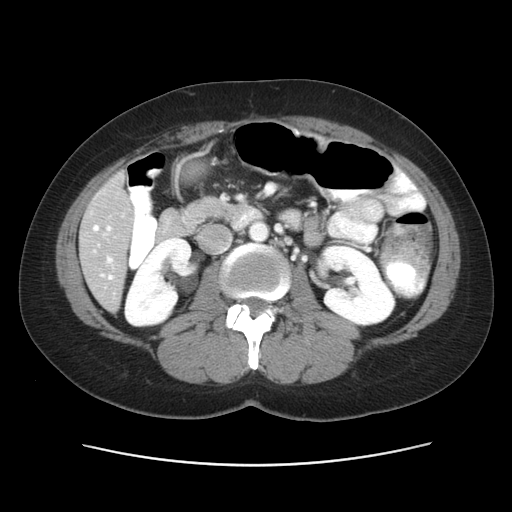 CT slice; 512x512 px
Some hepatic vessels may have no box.
6 hepatic vessel regions are located at rect(93, 226, 97, 230); rect(101, 274, 103, 275); rect(97, 244, 99, 246); rect(107, 257, 111, 262); rect(107, 227, 110, 230); rect(108, 275, 112, 279).